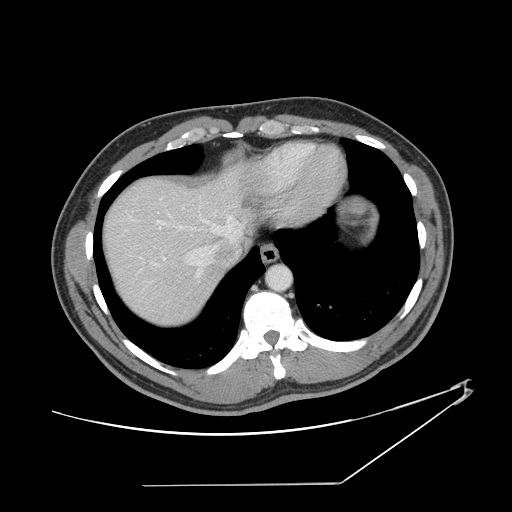
CT
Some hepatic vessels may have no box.
9 hepatic vessel regions appear at 177, 226, 181, 229; 143, 260, 145, 262; 163, 258, 164, 260; 153, 263, 156, 264; 214, 211, 215, 214; 156, 221, 160, 223; 159, 226, 160, 228; 188, 246, 215, 277; 207, 217, 243, 235. The liver tumor appears at 242, 198, 251, 208.